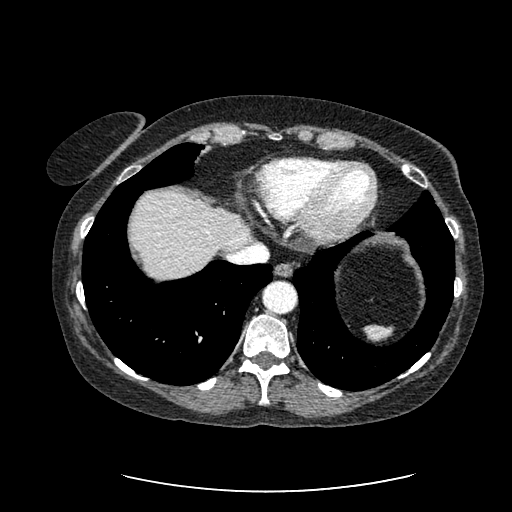 Image size 512x512 | CT slice

The liver appears at 130 191 252 280.